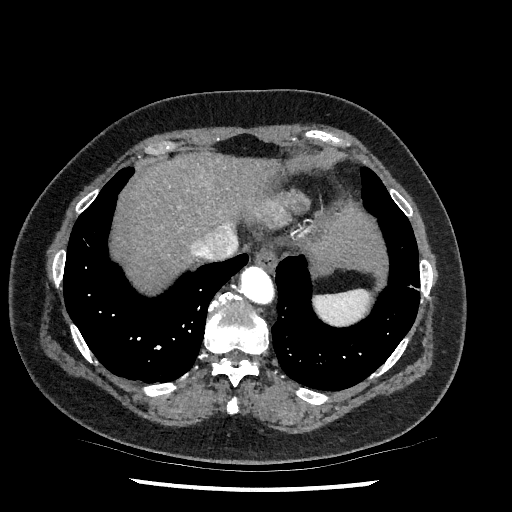
CT image; 512x512

2 liver regions appear at (314,212,386,276), (114,153,275,289).